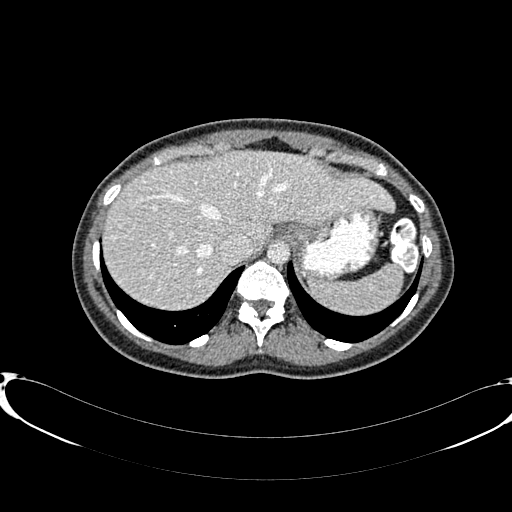
Image size 512x512 | CT image

The liver lies within [104,151,393,309].